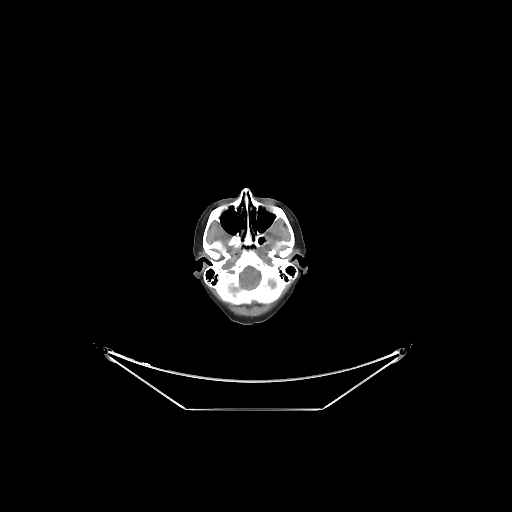
512x512 | CT | Head

Brain: bounding box {"x1": 229, "y1": 265, "x2": 261, "y2": 296}, {"x1": 268, "y1": 278, "x2": 276, "y2": 288}.